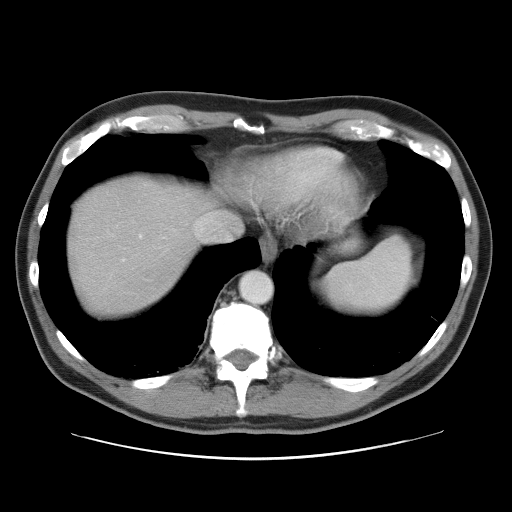
CT slice. Image size 512x512. Abdomen. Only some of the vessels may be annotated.
hepatic_vessel:
  - (195, 218, 204, 234)
  - (139, 235, 140, 238)